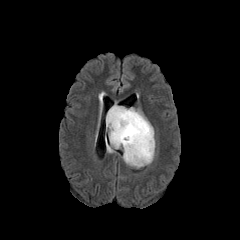
FLAIR magnetic resonance.
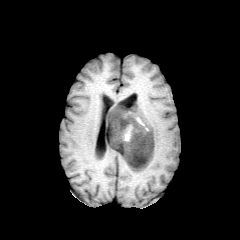
Same slice, T1-weighted MR.
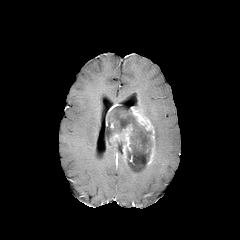
Post-contrast T1-weighted MR image.
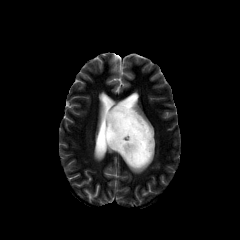
T2-weighted MRI.
Head.
enhancing tumor: (x1=131, y1=107, x2=154, y2=164), (x1=110, y1=125, x2=132, y2=160) | edema: (x1=105, y1=127, x2=117, y2=153) | non-enhancing tumor core: (x1=116, y1=141, x2=123, y2=154), (x1=106, y1=105, x2=153, y2=169)